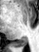 MR image, 39x52 px, Medial temporal lobe
Posterior hippocampus — (16,38,27,45).